FLAIR MRI.
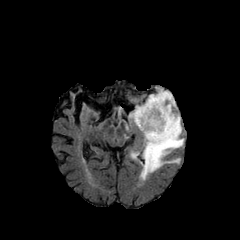
T1-weighted MR.
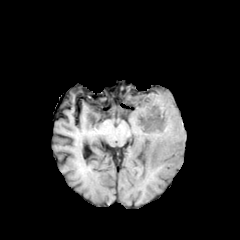
Post-contrast T1-weighted magnetic resonance.
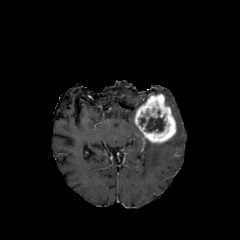
T2-weighted MRI.
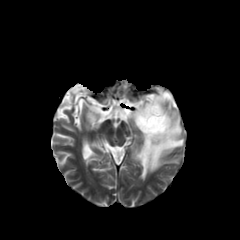
240x240
Segmented structures:
• non-enhancing tumor core: bbox(146, 118, 164, 131)
• enhancing tumor: bbox(134, 93, 174, 143)
• edema: bbox(118, 107, 125, 123); bbox(130, 87, 184, 180); bbox(126, 111, 134, 131)